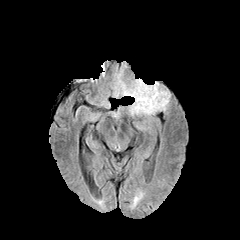
FLAIR MR.
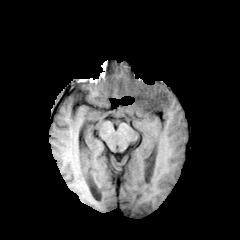
T1-weighted MRI.
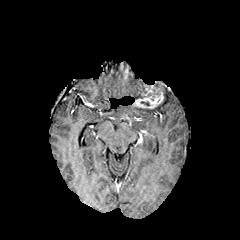
Post-contrast T1-weighted MRI of the same slice.
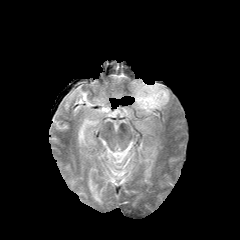
T2-weighted MR.
Brain
{"edema": ["[113, 74, 144, 99]", "[134, 85, 170, 114]"], "enhancing_tumor": ["[135, 82, 163, 109]"]}